Slice 105 of 155. Head. 240x240.
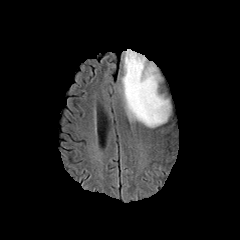
FLAIR MR.
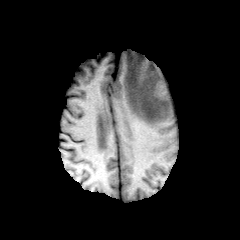
Same slice, T1-weighted MR.
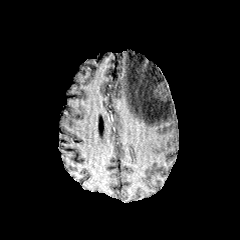
Same slice, post-contrast T1-weighted magnetic resonance.
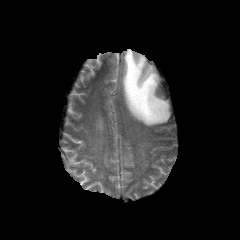
T2-weighted MR image.
The edema lies within [x1=121, y1=49, x2=170, y2=127].